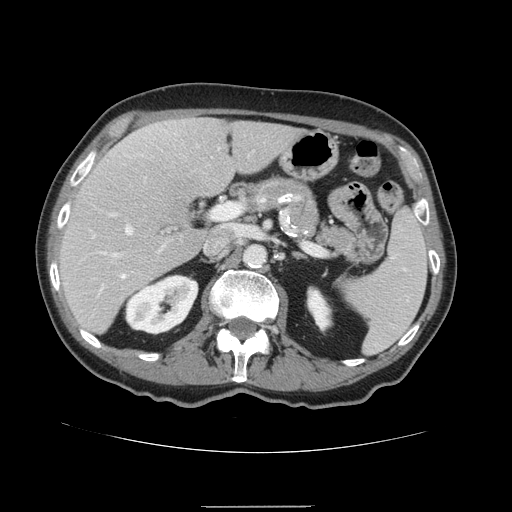

CT scan slice; 512x512
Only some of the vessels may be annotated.
The liver tumor is at [172, 176, 195, 205]. 5 hepatic vessel regions are bounded by [126, 225, 132, 233], [204, 239, 225, 252], [121, 275, 125, 277], [212, 203, 245, 242], [112, 253, 116, 255].